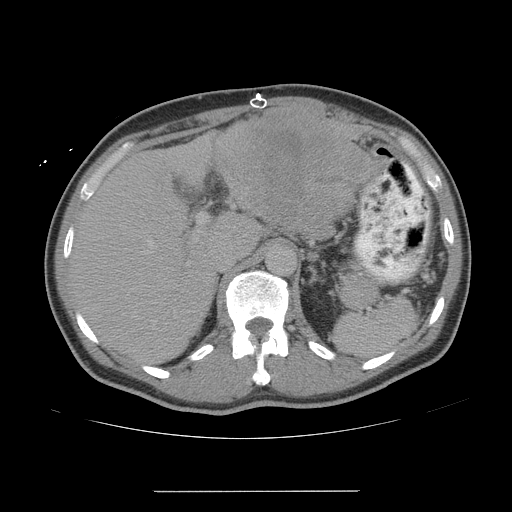
Abdomen; CT
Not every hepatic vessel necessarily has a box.
{"hepatic_vessel": ["box=[148, 238, 153, 247]", "box=[197, 230, 201, 232]", "box=[142, 250, 151, 254]", "box=[194, 238, 197, 241]", "box=[186, 261, 190, 265]", "box=[176, 285, 178, 286]", "box=[197, 213, 209, 223]", "box=[190, 250, 192, 253]"], "liver_tumor": ["box=[216, 108, 379, 229]"]}